CT scan slice, Slice index 24, Liver, Image size 512x512 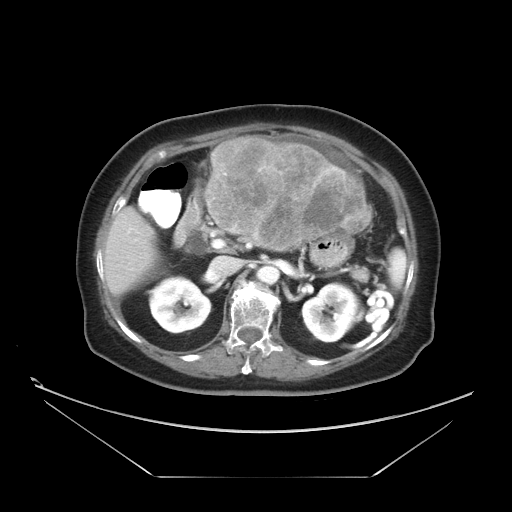 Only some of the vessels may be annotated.
Liver tumor: bbox=[206, 136, 369, 250].